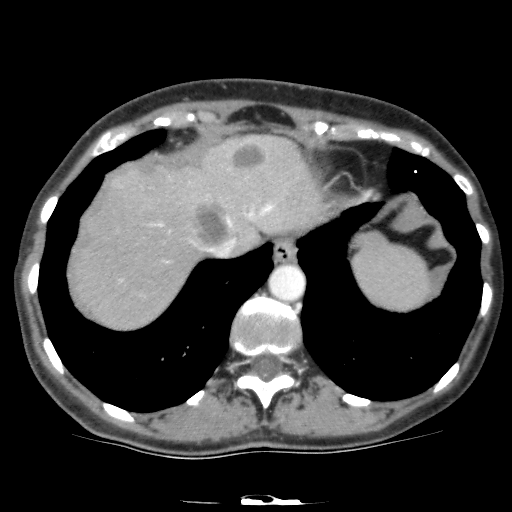
Computed tomography. Abdomen.
<segmentation>
  <liver_lesion>[191,198,232,245], [231,142,267,169]</liver_lesion>
  <liver>[72,133,326,330]</liver>
</segmentation>